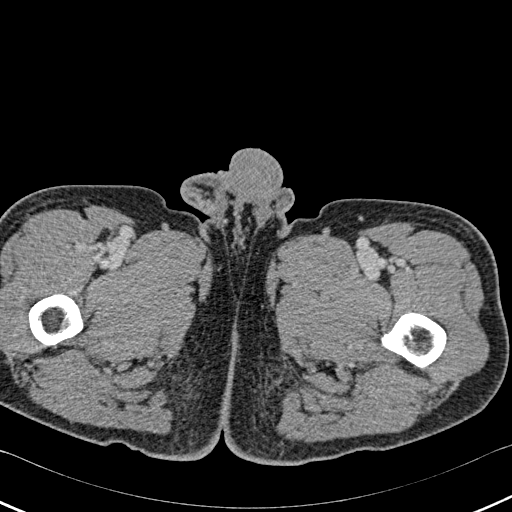 512x512; CT slice

bone: x1=379, y1=313, x2=445, y2=367; x1=29, y1=295, x2=83, y2=344